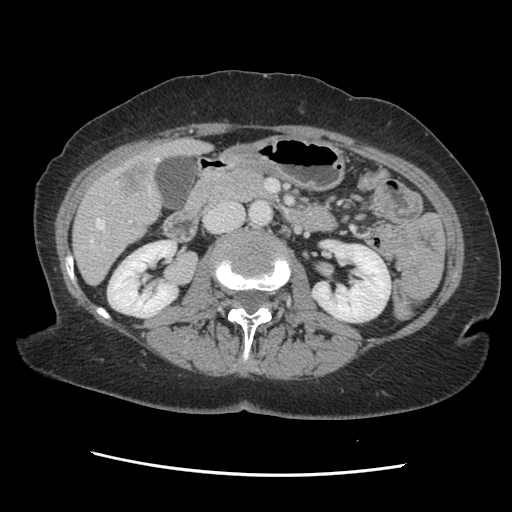

Computed tomography.
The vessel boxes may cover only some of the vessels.
hepatic_vessel:
  - [148, 188, 151, 194]
  - [90, 236, 93, 245]
  - [96, 218, 104, 228]
  - [155, 157, 158, 160]
liver_tumor:
  - [117, 161, 153, 194]